FLAIR MRI.
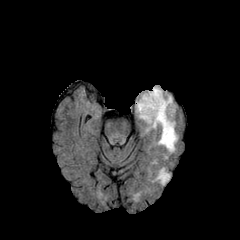
T1-weighted MR image.
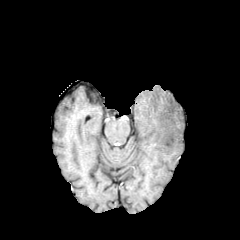
Post-contrast T1-weighted MRI.
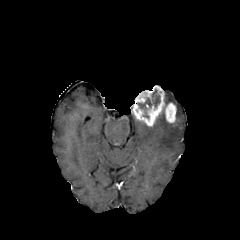
T2-weighted MRI.
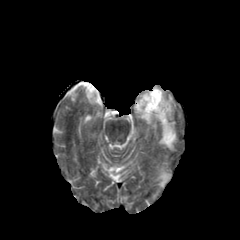
Brain
<segmentation>
  <edema>[151,116,177,152], [165,93,172,102], [157,167,170,184]</edema>
  <enhancing_tumor>[133,85,176,126]</enhancing_tumor>
  <non-enhancing_tumor_core>[138,99,151,109]</non-enhancing_tumor_core>
</segmentation>